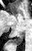

Image size 32x51; MR

Posterior hippocampus at (left=11, top=33, right=23, bottom=45).